Image size 240x240
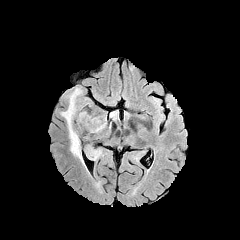
FLAIR MR.
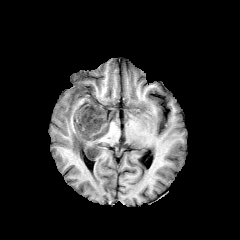
T1-weighted MR image.
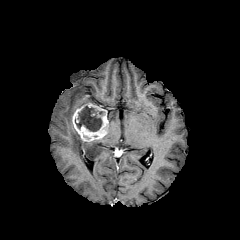
Same slice, post-contrast T1-weighted magnetic resonance.
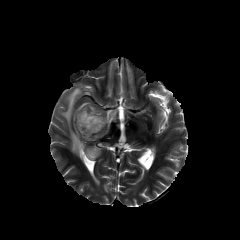
T2-weighted magnetic resonance.
non-enhancing tumor core: 75:106:104:131 | enhancing tumor: 72:103:108:141 | edema: 109:110:118:121, 59:86:83:163, 85:145:104:160